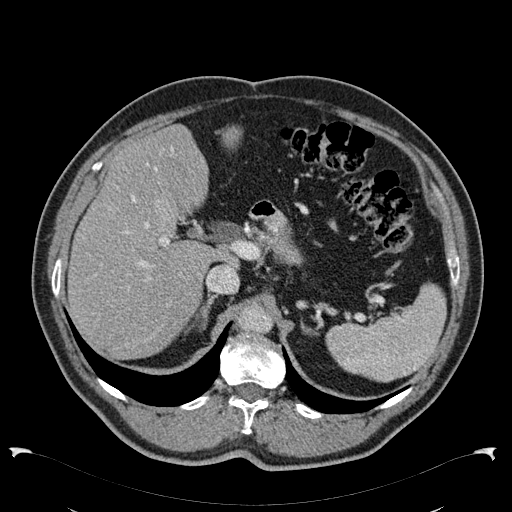
Image size 512x512, Liver, CT scan slice

focal_liver_lesion:
  - (154, 199, 173, 219)
liver:
  - (67, 124, 238, 358)
  - (224, 128, 242, 147)